Brain, Image size 240x240
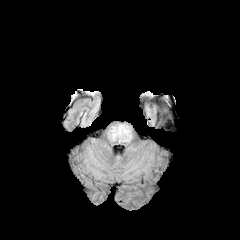
FLAIR magnetic resonance.
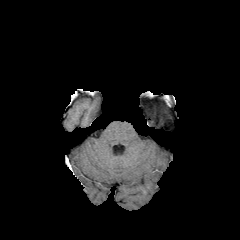
T1-weighted magnetic resonance.
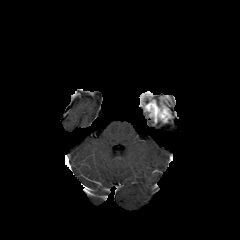
Post-contrast T1-weighted MR image.
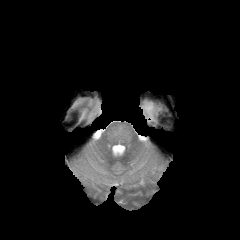
T2-weighted MRI.
The enhancing tumor is bounded by [145,102,157,117].